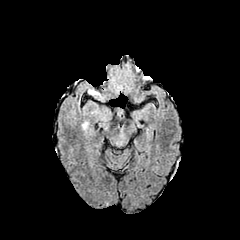
FLAIR MR.
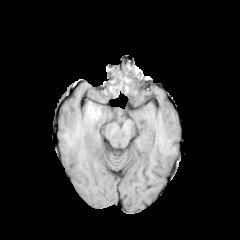
Same slice, T1-weighted magnetic resonance.
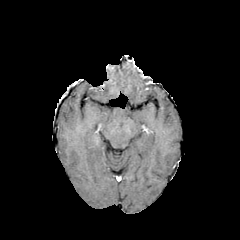
Post-contrast T1-weighted MRI.
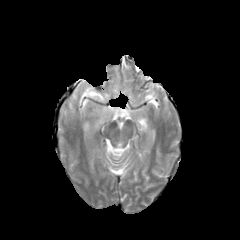
T2-weighted MRI.
<segmentation>
  <edema>bbox(88, 89, 106, 100)</edema>
</segmentation>